CT slice | Abdomen

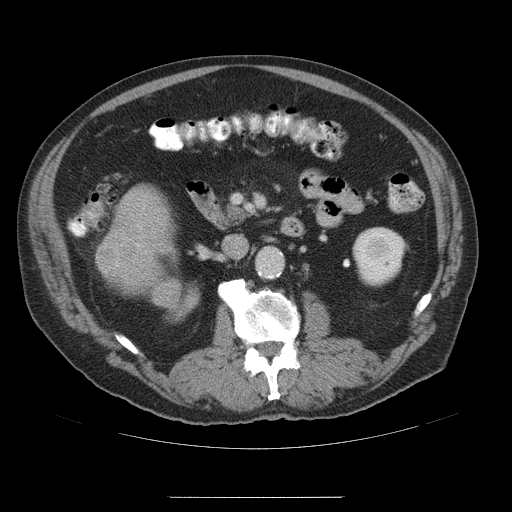

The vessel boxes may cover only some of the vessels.
The liver tumor is at box(97, 247, 118, 273).